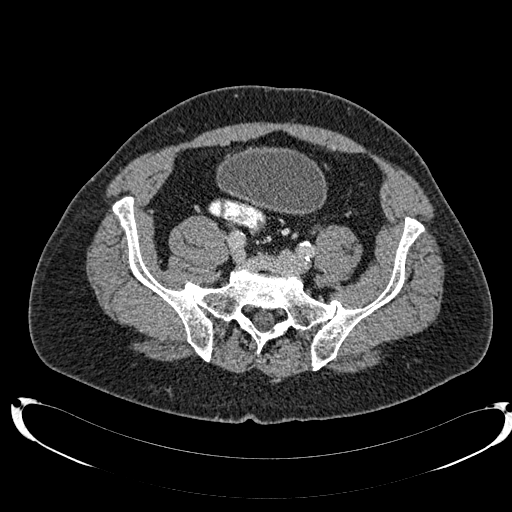 CT scan slice; 512x512 px; Lower abdomen
{"urinary_bladder": ["221,149,326,211"]}